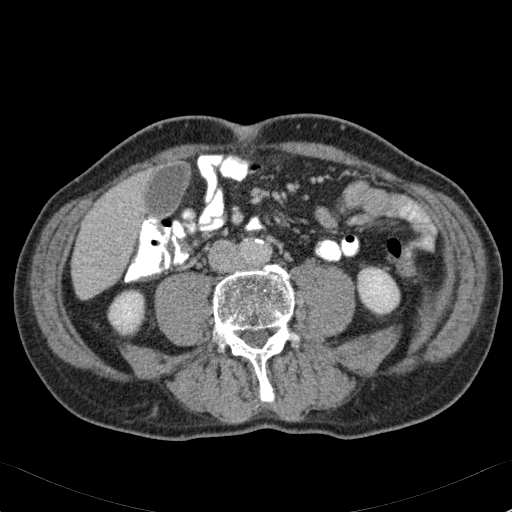
Liver, CT slice
The liver is at <box>72,171,146,299</box>. 2 kidney regions are located at <box>109,292,142,333</box>, <box>358,268,399,313</box>.